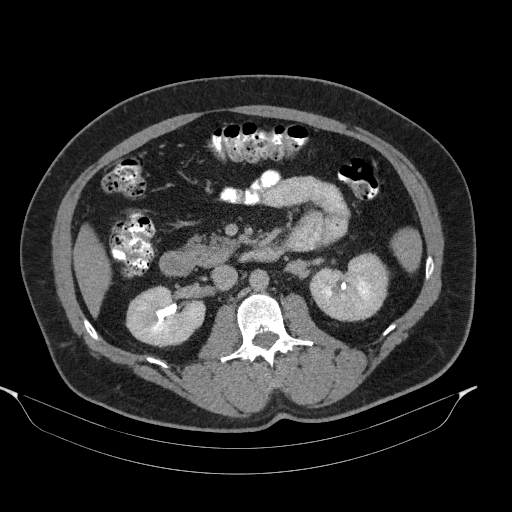
CT scan slice
Pancreas: (184, 233, 237, 267).